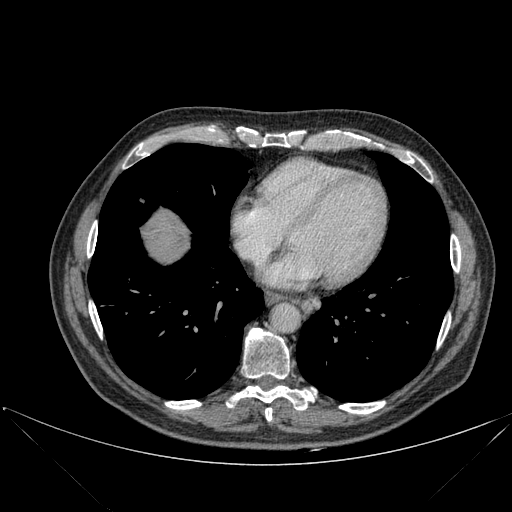 Image size 512x512; CT image
<segmentation>
  <bone>x1=406 y1=153 x2=413 y2=163, x1=339 y1=401 x2=385 y2=413, x1=437 y1=315 x2=450 y2=347, x1=450 y1=234 x2=460 y2=272, x1=234 y1=386 x2=315 y2=410, x1=288 y1=131 x2=300 y2=136, x1=165 y1=400 x2=201 y2=409, x1=244 y1=328 x2=288 y2=378, x1=262 y1=134 x2=289 y2=146, x1=89 y1=302 x2=102 y2=338, x1=344 y1=132 x2=366 y2=140, x1=265 y1=408 x2=271 y2=421, x1=239 y1=127 x2=257 y2=134, x1=87 y1=221 x2=97 y2=257, x1=133 y1=144 x2=148 y2=156</bone>
  <liver>x1=142 y1=209 x2=189 y2=259</liver>
  <lung>x1=88 y1=143 x2=263 y2=399, x1=296 y1=151 x2=453 y2=402</lung>
</segmentation>